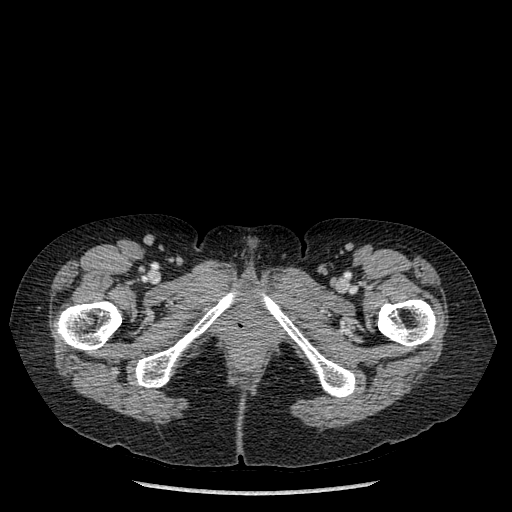
CT image

4 bone regions are located at box(378, 299, 436, 348); box(55, 300, 121, 352); box(135, 289, 239, 387); box(257, 292, 355, 397).